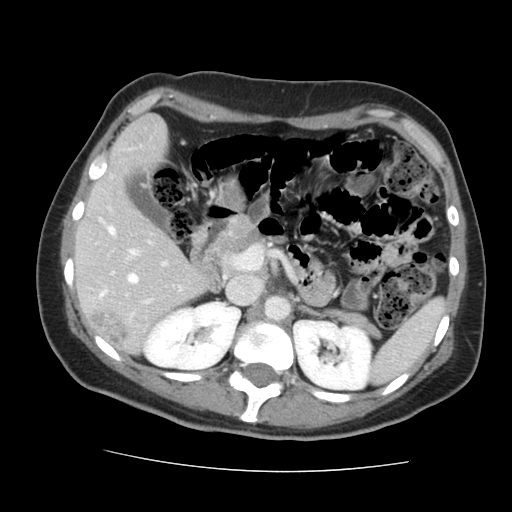
CT scan slice; Image size 512x512
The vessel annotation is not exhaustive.
The liver tumor lies within x1=91 y1=311 x2=127 y2=345. 6 hepatic vessel regions appear at x1=108 y1=227 x2=113 y2=234, x1=128 y1=274 x2=136 y2=282, x1=162 y1=263 x2=165 y2=265, x1=100 y1=292 x2=104 y2=297, x1=145 y1=301 x2=148 y2=302, x1=129 y1=250 x2=136 y2=255.